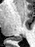 MRI slice, Hippocampus

Posterior hippocampus: bounding box l=15, t=37, r=21, b=41.